Brain | Slice 78/155
FLAIR magnetic resonance.
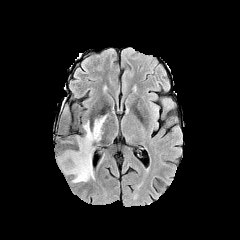
T1-weighted magnetic resonance.
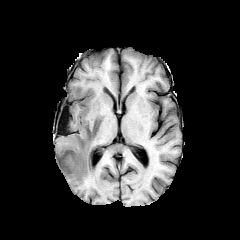
Post-contrast T1-weighted magnetic resonance.
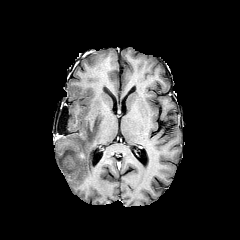
T2-weighted MR.
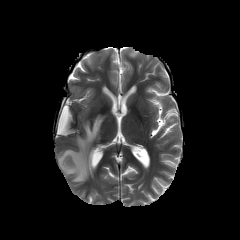
Edema at box(58, 115, 106, 183).